MR image. 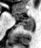

Annotated regions:
* anterior hippocampus: [x1=13, y1=13, x2=18, y2=16]
* posterior hippocampus: [x1=15, y1=17, x2=18, y2=19], [x1=20, y1=18, x2=33, y2=30]